Head, Field of view 240x240 mm, Slice 100 of 155
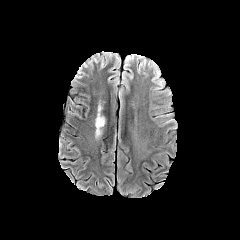
FLAIR MRI.
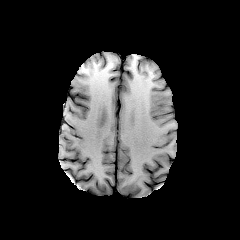
Same slice, T1-weighted MR.
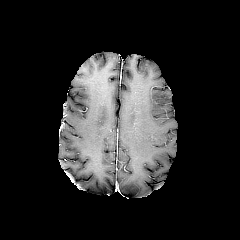
Post-contrast T1-weighted magnetic resonance.
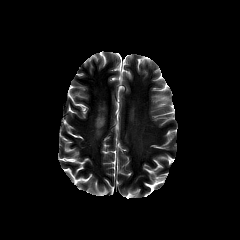
T2-weighted MR image.
Annotated regions:
• edema: 95:113:105:134